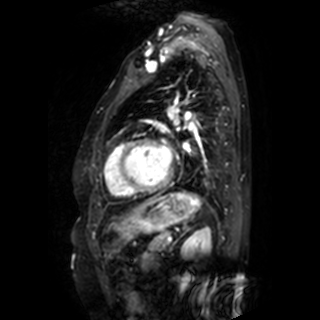

Image size 320x320; Cardiac; MRI
{
  "left_atrium": [
    "l=161, t=146, r=171, b=161"
  ]
}